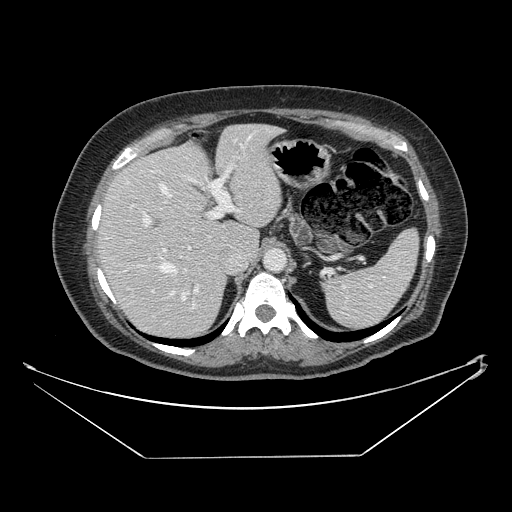 Computed tomography. The pancreas is at <box>288,211,314,247</box>.